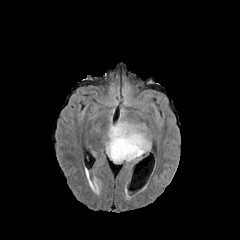
FLAIR MR image.
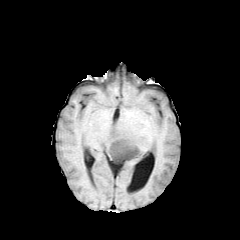
T1-weighted magnetic resonance of the same slice.
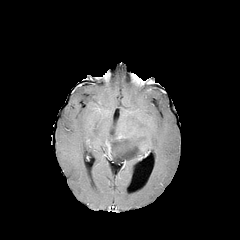
Same slice, post-contrast T1-weighted magnetic resonance.
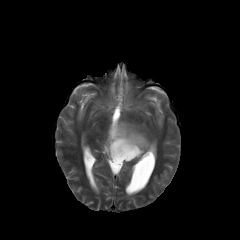
T2-weighted MR image.
240x240. Brain.
The non-enhancing tumor core is at [111,136,140,163]. The enhancing tumor lies within [116,133,135,139]. The edema is located at [103,84,153,162].